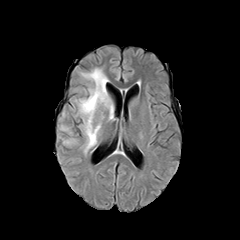
FLAIR MR.
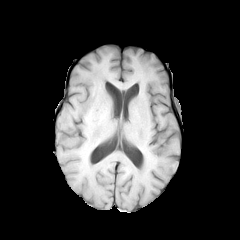
T1-weighted MRI of the same slice.
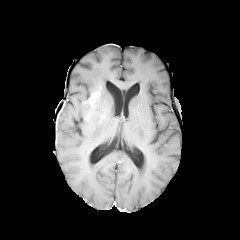
Post-contrast T1-weighted MRI of the same slice.
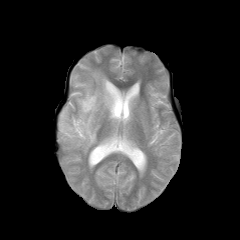
T2-weighted MR of the same slice.
Brain
The enhancing tumor is at box=[82, 88, 100, 108]. The non-enhancing tumor core is located at box=[82, 104, 93, 119]. The edema is at box=[60, 68, 114, 153].